Slice 543/751 | CT scan slice 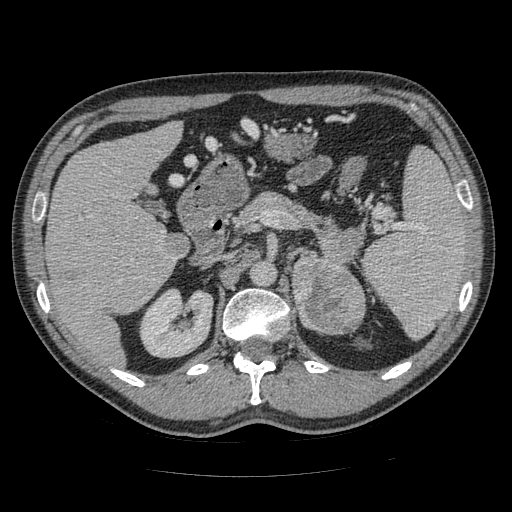

<segmentation>
  <pancreas>243, 192, 361, 279; 295, 293, 301, 318</pancreas>
  <pancreatic_tumor>295, 258, 365, 333</pancreatic_tumor>
</segmentation>